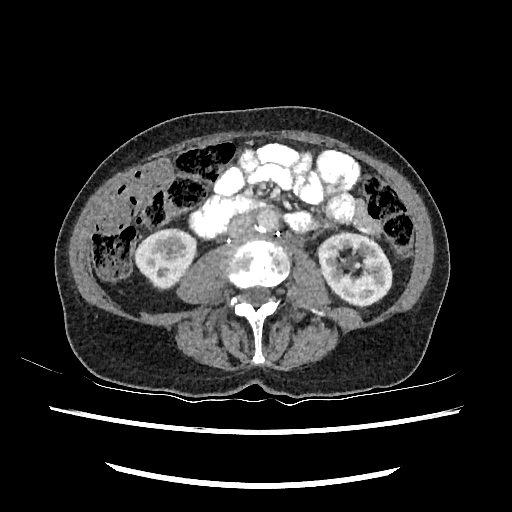 CT; Abdomen
2 kidney regions appear at 136:228:195:286, 319:232:391:304.